Slice 59 of 89. Image size 512x512. Abdomen. CT image. 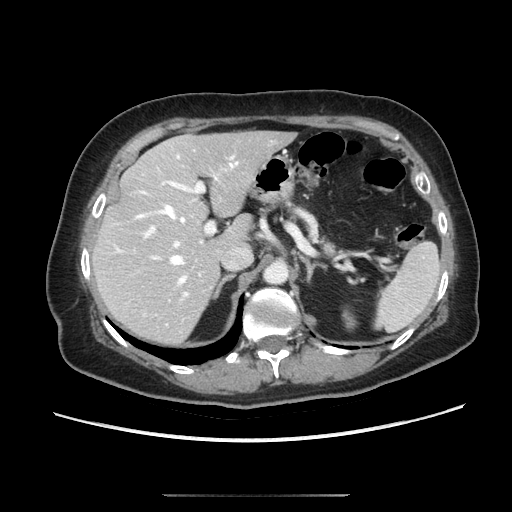

pancreas:
  - 323 243 334 254